CT; Field of view 360 mm wide, 0.80 mm slice spacing; Thorax
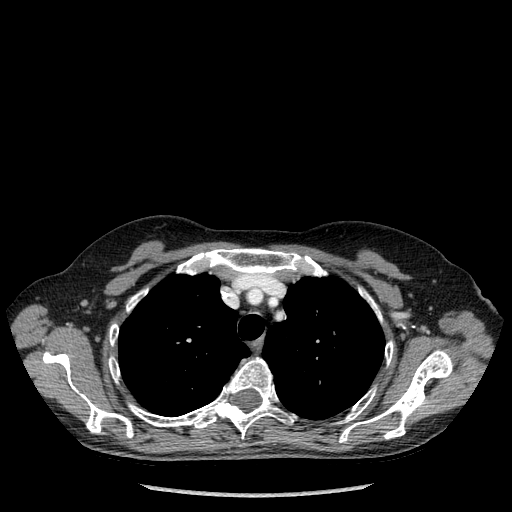
Bone — left=109, top=323, right=118, bottom=345; left=176, top=249, right=326, bottom=277; left=108, top=356, right=119, bottom=383; left=42, top=352, right=133, bottom=437; left=337, top=387, right=376, bottom=423; left=385, top=341, right=393, bottom=365; left=339, top=350, right=454, bottom=442; left=128, top=357, right=296, bottom=438; left=126, top=288, right=147, bottom=311; left=359, top=287, right=382, bottom=321.
Lung — left=262, top=276, right=384, bottom=419; left=118, top=273, right=263, bottom=416.